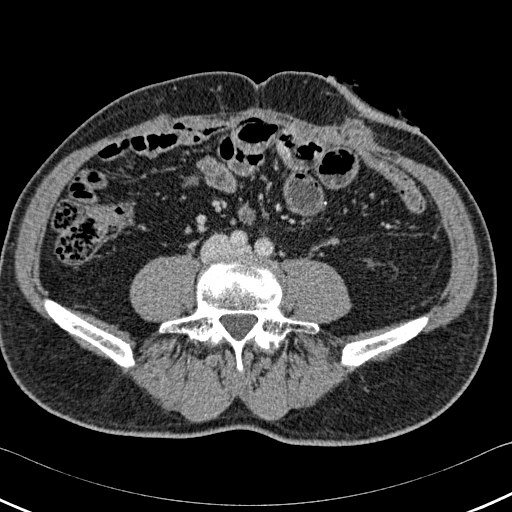

CT scan slice. 512x512 px.

3 bone regions are located at bbox=[45, 300, 133, 366]; bbox=[160, 261, 318, 371]; bbox=[342, 317, 427, 365].